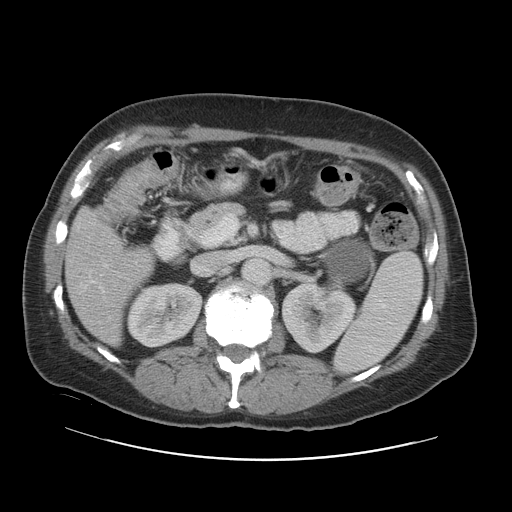
512x512 px; CT; Liver
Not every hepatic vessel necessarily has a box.
Hepatic vessel = l=104, t=264, r=108, b=267.